Abdomen | CT 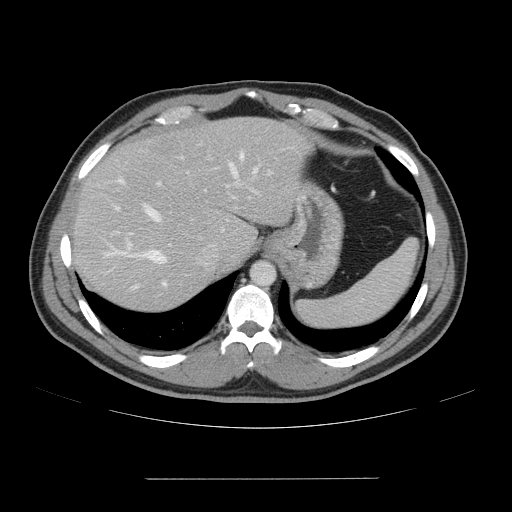
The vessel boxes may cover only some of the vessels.
The most prominent 15 hepatic vessel regions (of 18) are located at [232,196,234,198], [240,150,243,158], [163,282,165,286], [132,285,137,288], [103,241,131,256], [136,250,165,262], [226,185,229,187], [254,168,256,172], [230,163,238,184], [115,207,119,209], [116,177,123,182], [158,182,160,184], [267,170,271,174], [251,189,256,192], [143,204,159,220].